240x240 px | Field of view 240x240 mm
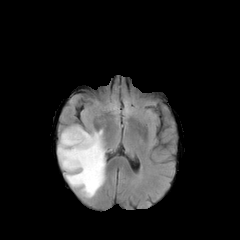
FLAIR MR.
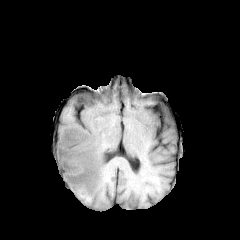
T1-weighted MR image of the same slice.
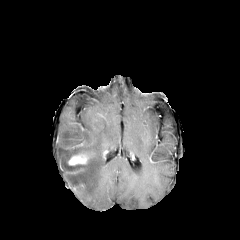
Post-contrast T1-weighted MR.
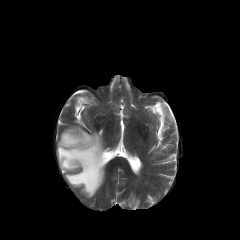
T2-weighted MRI.
* enhancing tumor: <bbox>67, 151, 92, 165</bbox>, <bbox>66, 142, 83, 149</bbox>
* edema: <bbox>57, 126, 105, 197</bbox>